CT

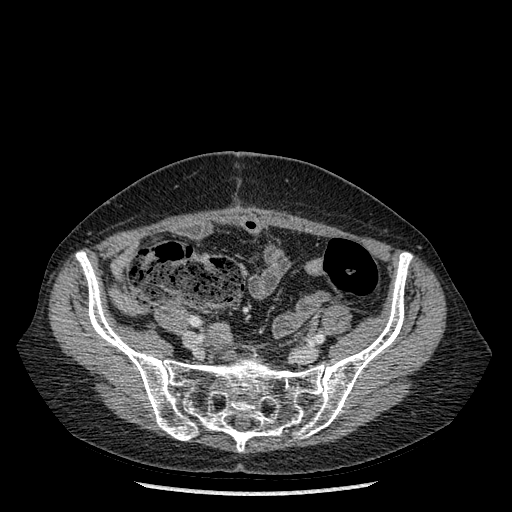

bone:
  - {"x1": 75, "y1": 251, "x2": 412, "y2": 451}